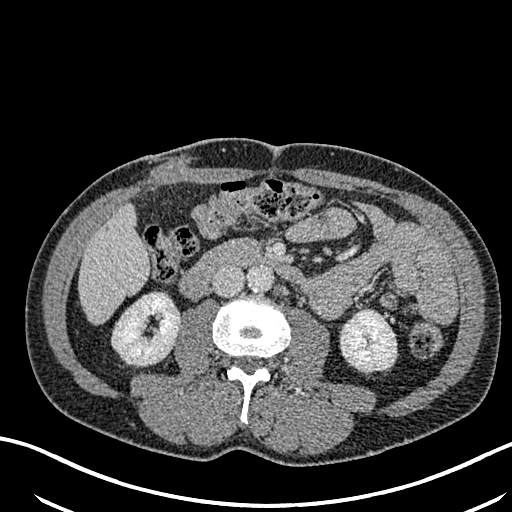 CT scan slice

Findings:
* liver: (x1=78, y1=205, x2=148, y2=323)
* hepatic lesion: (x1=102, y1=223, x2=109, y2=232)
* kidney: (x1=112, y1=293, x2=179, y2=364), (x1=341, y1=310, x2=396, y2=370)